240x240. Brain.
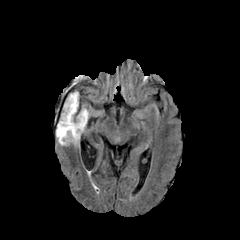
FLAIR MR image.
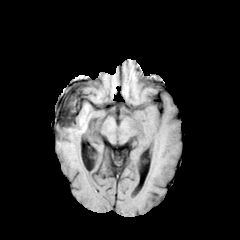
T1-weighted MRI of the same slice.
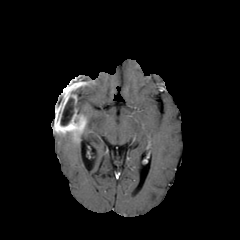
Post-contrast T1-weighted magnetic resonance.
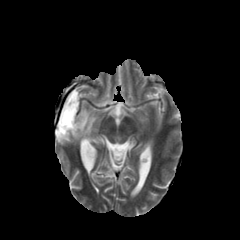
Same slice, T2-weighted magnetic resonance.
The enhancing tumor is bounded by 54, 78, 85, 139. 3 non-enhancing tumor core regions are bounded by 57, 95, 65, 121; 76, 105, 87, 121; 60, 97, 75, 125. 2 edema regions are located at 78, 90, 88, 118; 56, 133, 78, 145.